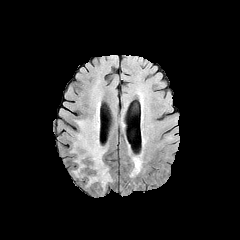
FLAIR MR image.
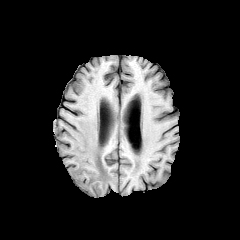
T1-weighted MR image of the same slice.
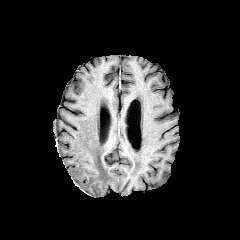
Post-contrast T1-weighted MRI of the same slice.
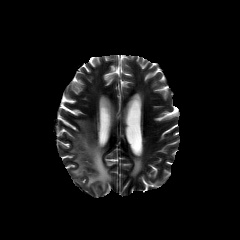
T2-weighted MR image of the same slice.
Edema — 130:154:142:177, 72:118:111:188.